Slice 115 of 155
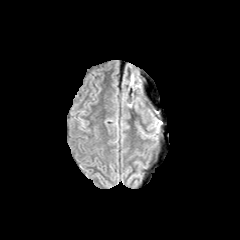
FLAIR magnetic resonance.
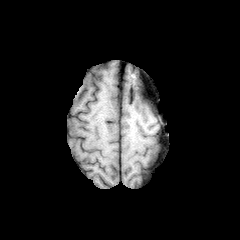
Same slice, T1-weighted magnetic resonance.
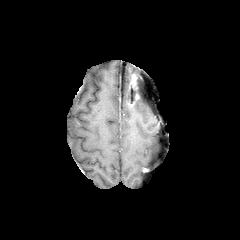
Post-contrast T1-weighted magnetic resonance.
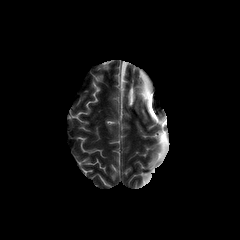
T2-weighted MR image.
<segmentation>
  <edema><bbox>140, 130, 157, 139</bbox>, <bbox>147, 109, 161, 129</bbox>, <bbox>128, 87, 138, 103</bbox></edema>
</segmentation>